Field of view 240 mm wide, 1.00 mm slice spacing, Brain
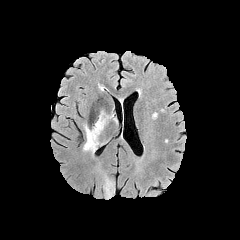
FLAIR MRI.
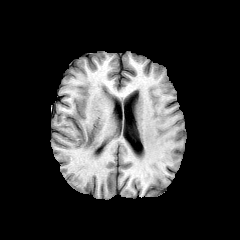
T1-weighted MR.
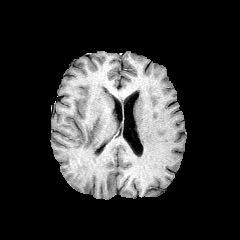
Post-contrast T1-weighted MRI.
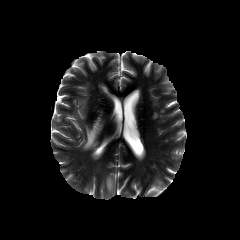
T2-weighted MRI.
<segmentation>
  <edema>[83, 110, 114, 153]</edema>
</segmentation>